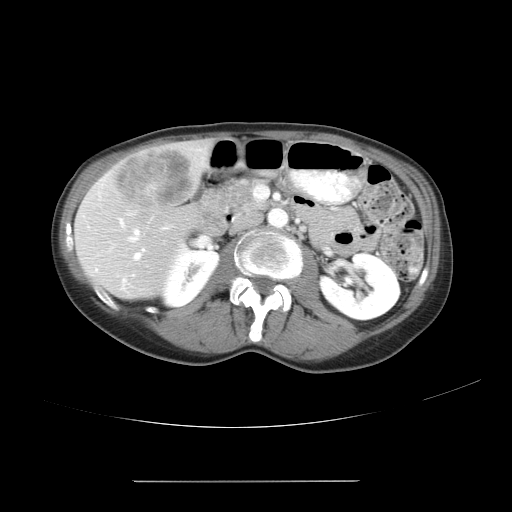

Liver, CT image
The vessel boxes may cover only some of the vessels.
7 hepatic vessel regions are bounded by (129, 229, 138, 240), (133, 248, 143, 258), (92, 269, 96, 272), (119, 219, 123, 226), (120, 278, 128, 291), (127, 211, 133, 214), (163, 226, 167, 228). The liver tumor is located at (115, 149, 192, 205).